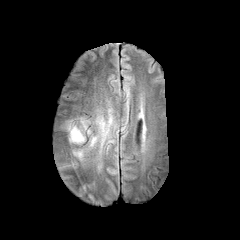
FLAIR MR.
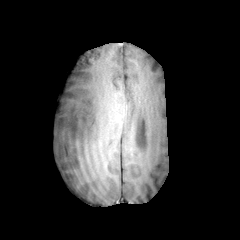
T1-weighted MR image of the same slice.
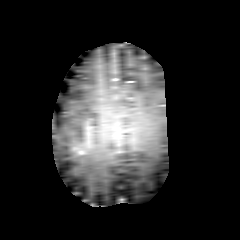
Post-contrast T1-weighted MR image of the same slice.
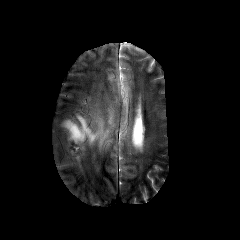
Same slice, T2-weighted magnetic resonance.
Head.
Edema: region(66, 117, 94, 142).